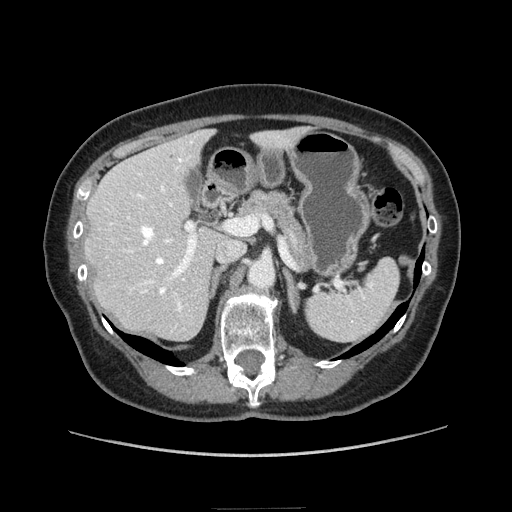
Abdomen; Computed tomography
The pancreas is located at box(238, 191, 311, 266).